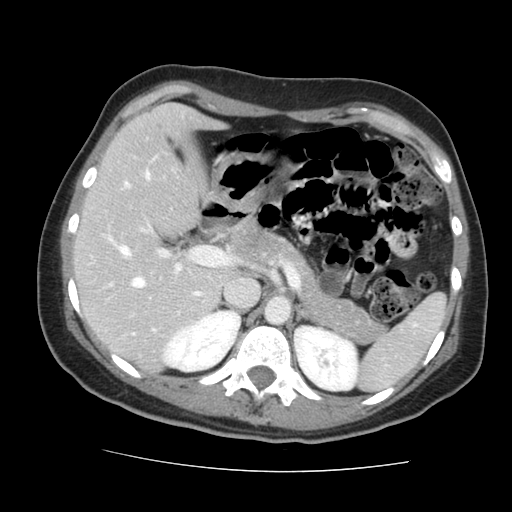
CT slice. 512x512. Abdomen.
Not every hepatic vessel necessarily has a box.
Hepatic vessel = l=110, t=284, r=111, b=285; l=132, t=278, r=143, b=287; l=117, t=246, r=128, b=255; l=175, t=264, r=180, b=271.